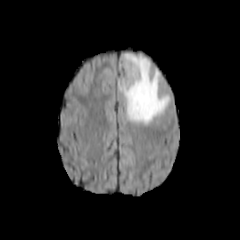
FLAIR magnetic resonance.
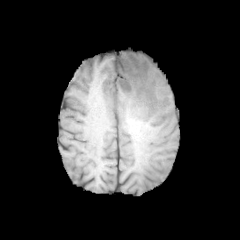
T1-weighted MRI.
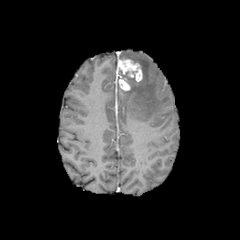
Same slice, post-contrast T1-weighted MRI.
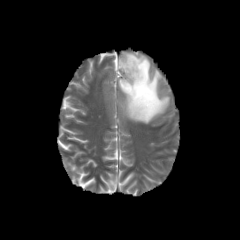
T2-weighted MR.
Brain; 240x240
edema: [120, 53, 170, 124] | enhancing tumor: [118, 78, 131, 90], [118, 58, 142, 81]